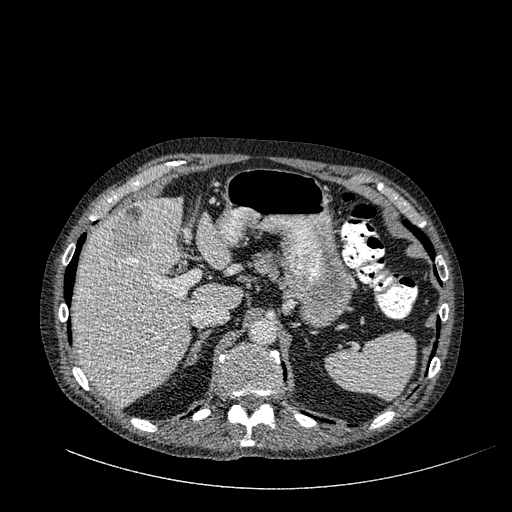

Abdomen, CT scan slice
focal liver lesion: (109, 206, 151, 258) | liver: (73, 197, 242, 405), (197, 214, 229, 268)